CT image | Slice 392 of 722 | Image width 382 mm 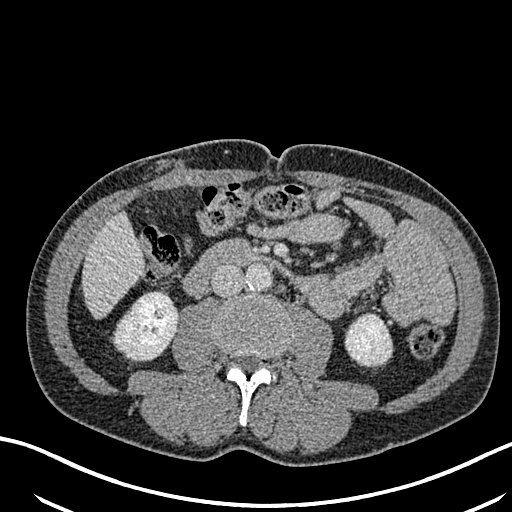
The liver is at <bbox>83, 212, 142, 317</bbox>. 2 kidney regions are located at <bbox>115, 292, 177, 359</bbox>, <bbox>346, 315, 391, 364</bbox>.